Slice 465/565, CT, Chest

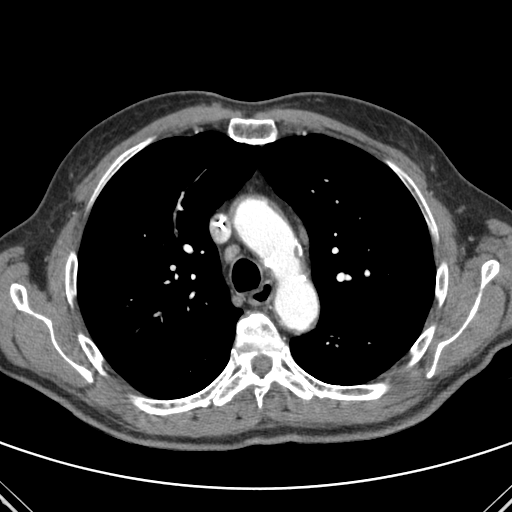 <segmentation>
  <lung>l=77, t=131, r=435, b=399</lung>
  <bone>l=228, t=118, r=276, b=144; l=480, t=260, r=499, b=289; l=92, t=140, r=148, b=198; l=65, t=252, r=77, b=304; l=78, t=334, r=105, b=375; l=435, t=262, r=448, b=305; l=10, t=283, r=92, b=382; l=130, t=313, r=388, b=415; l=427, t=292, r=481, b=377; l=387, t=161, r=437, b=238; l=409, t=325, r=434, b=365</bone>
</segmentation>